FLAIR magnetic resonance.
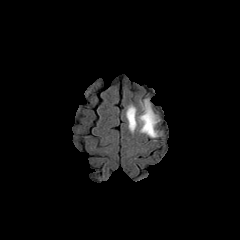
T1-weighted magnetic resonance.
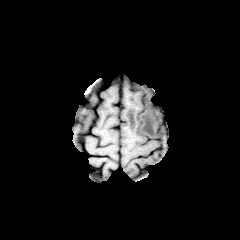
Post-contrast T1-weighted MR image.
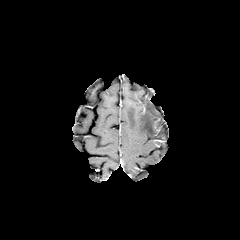
T2-weighted magnetic resonance.
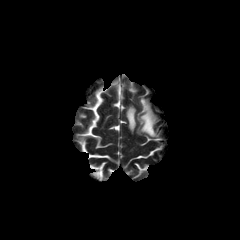
Image size 240x240. Head.
Edema: bounding box [126, 100, 159, 137].